Brain, Image size 240x240, Slice 117 of 155
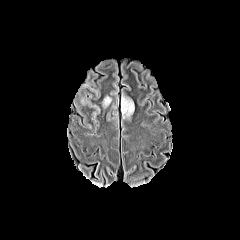
FLAIR magnetic resonance.
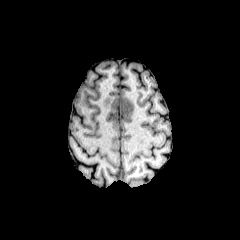
T1-weighted MR.
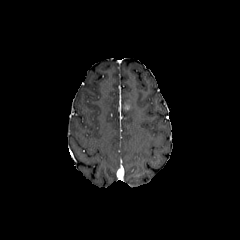
Post-contrast T1-weighted MR image.
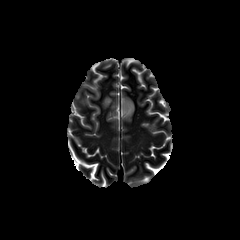
T2-weighted MR.
edema:
  - bbox=[121, 94, 134, 119]
  - bbox=[102, 96, 111, 107]